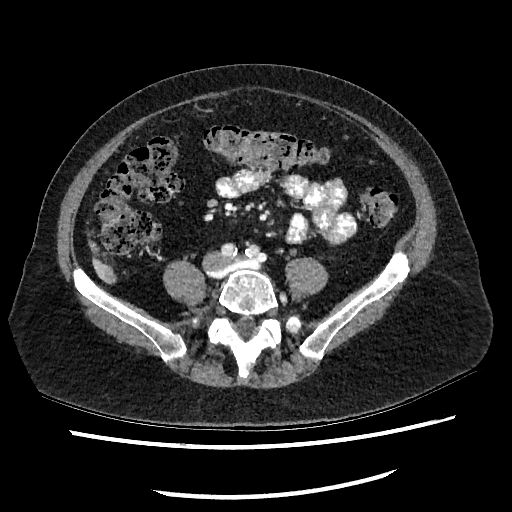 Image size 512x512, Computed tomography
liver: left=93, top=258, right=114, bottom=282 | liver lesion: left=106, top=271, right=114, bottom=279